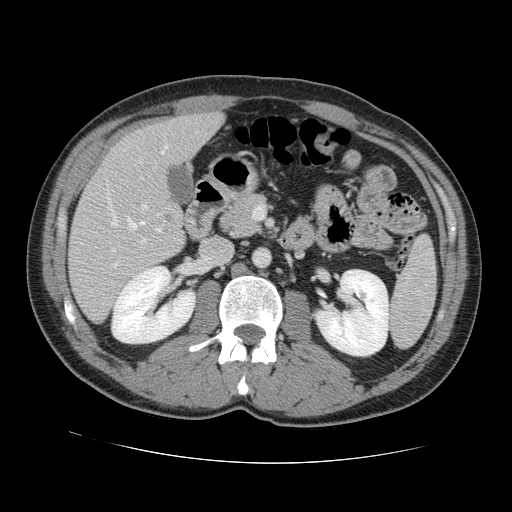 Abdomen; CT slice

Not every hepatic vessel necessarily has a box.
Findings:
• hepatic vessel: x1=106 y1=189 x2=116 y2=225, x1=139 y1=221 x2=143 y2=224, x1=111 y1=249 x2=114 y2=251, x1=141 y1=206 x2=146 y2=209, x1=112 y1=263 x2=117 y2=266, x1=139 y1=238 x2=145 y2=242, x1=156 y1=228 x2=160 y2=231, x1=155 y1=213 x2=162 y2=216, x1=161 y1=144 x2=168 y2=153, x1=137 y1=159 x2=142 y2=162, x1=128 y1=218 x2=137 y2=230